CT image | Abdomen
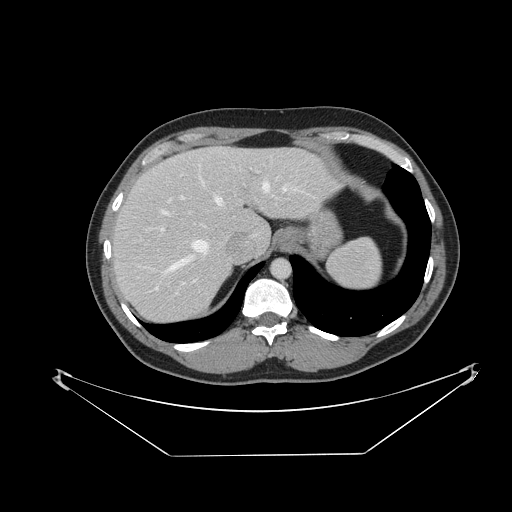
Spleen: (x1=328, y1=239, x2=380, y2=290).